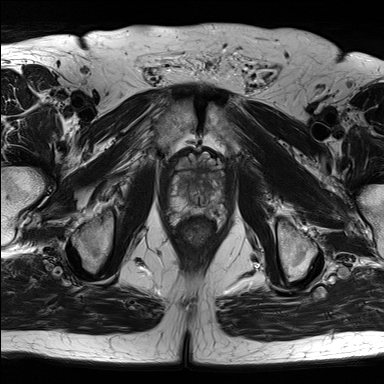
T2-weighted magnetic resonance.
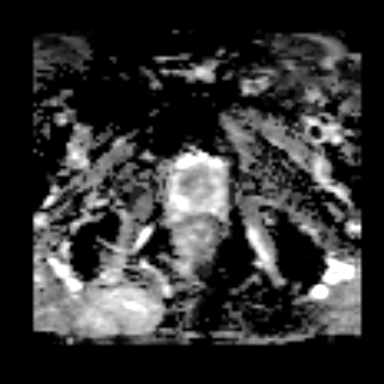
Same slice, ADC magnetic resonance.
Prostate transition zone at left=177, top=155, right=224, bottom=204.
Prostate peripheral zone at left=166, top=161, right=229, bottom=217.